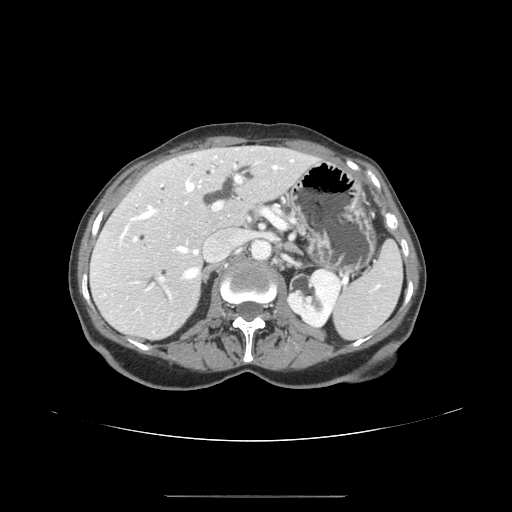
CT scan slice
The pancreas appears at [x1=283, y1=205, x2=294, y2=216].